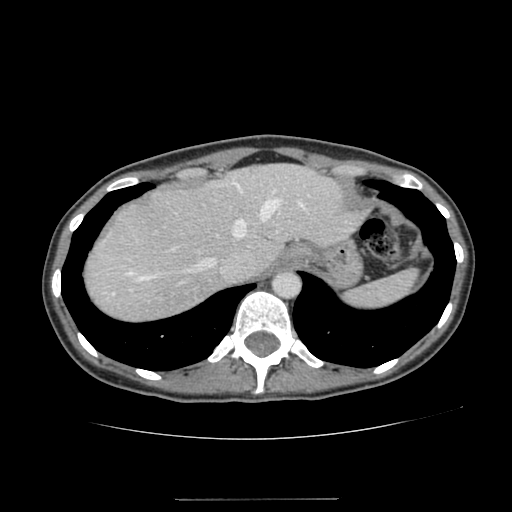
CT
Liver at {"x1": 84, "y1": 165, "x2": 363, "y2": 323}.